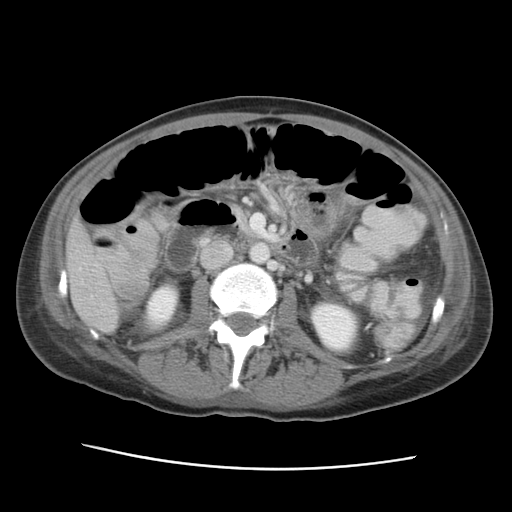
CT image
kidney:
  - [311, 303, 356, 351]
  - [148, 287, 176, 323]
liver:
  - [67, 217, 113, 325]